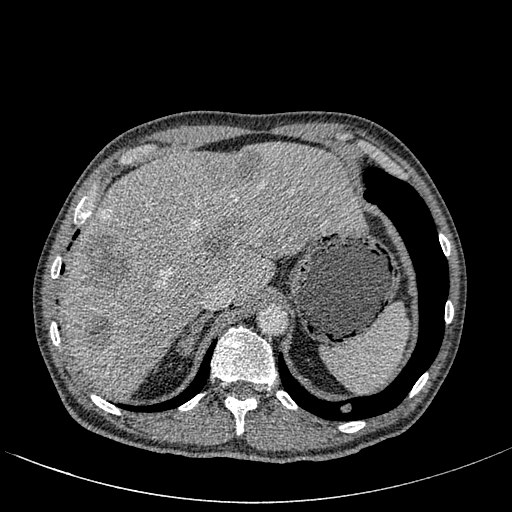
CT image

The liver is located at 62 142 363 398. 5 focal liver lesion regions appear at 322 192 332 200, 85 316 112 345, 204 219 244 264, 205 150 262 188, 85 231 132 288.